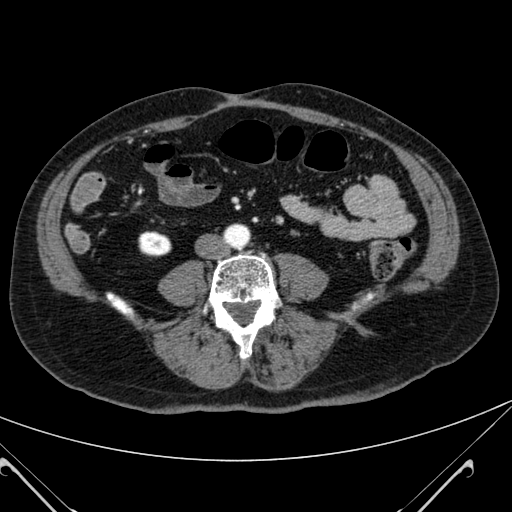 512x512 px. CT slice. <segmentation>
  <kidney>bbox=[140, 233, 169, 254]</kidney>
</segmentation>